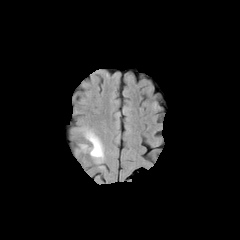
FLAIR MR.
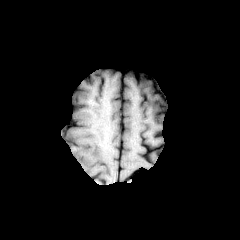
T1-weighted magnetic resonance.
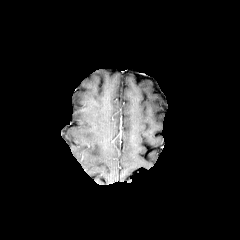
Same slice, post-contrast T1-weighted MRI.
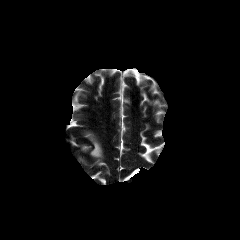
T2-weighted MRI of the same slice.
Brain | Image size 240x240
edema: (x1=87, y1=134, x2=102, y2=157)